CT, Field of view 700 mm wide, 2.50 mm slice spacing 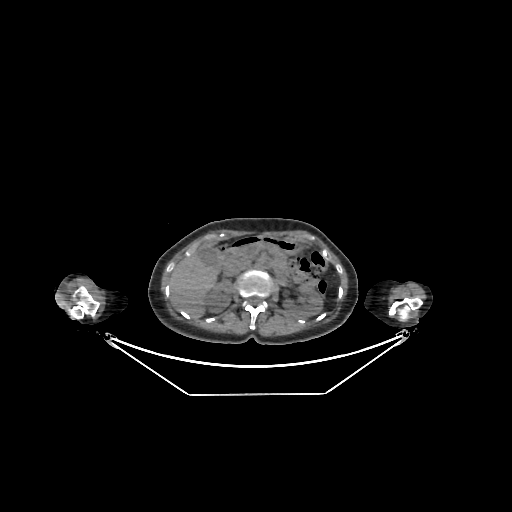 2 kidney regions appear at x1=203 y1=278 x2=233 y2=312, x1=283 y1=285 x2=323 y2=320. 2 liver regions appear at x1=168 y1=250 x2=219 y2=318, x1=228 y1=247 x2=246 y2=271.